Image width 330 mm; Abdomen; CT slice 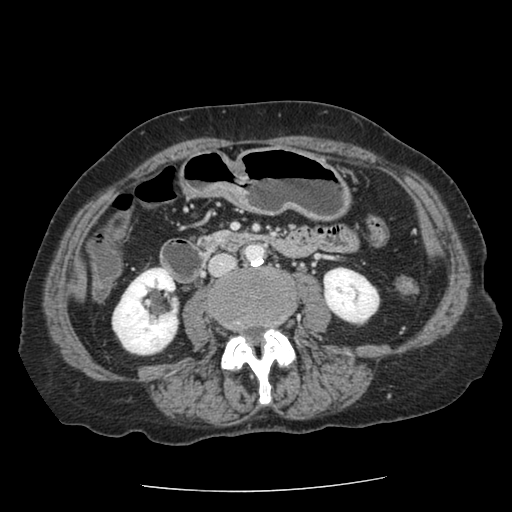
{
  "pancreas": [
    "[203, 234, 222, 244]"
  ]
}